Slice 188 of 245. CT. 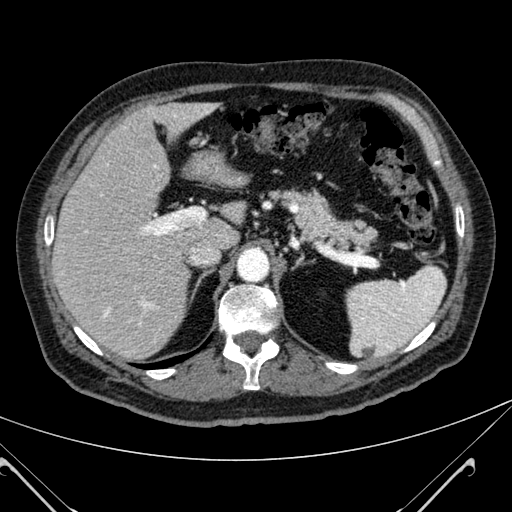 Segmented structures:
• liver: [50, 100, 239, 358]